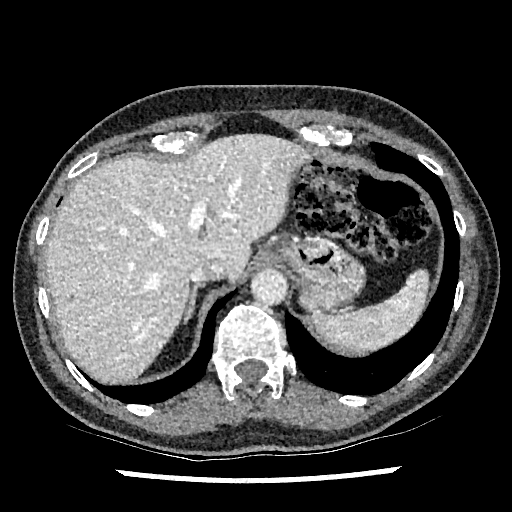

Computed tomography
liver:
  - 46:135:310:382